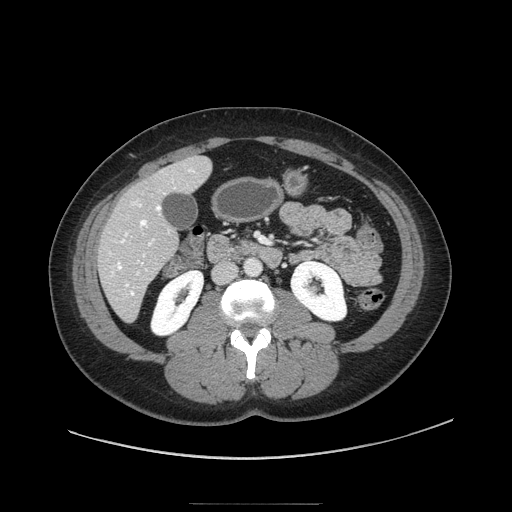

Computed tomography
The pancreas appears at <bbox>232, 237, 254, 257</bbox>. The pancreatic tumor is located at <bbox>239, 239, 253, 247</bbox>.